240x240 px. Slice 102/155.
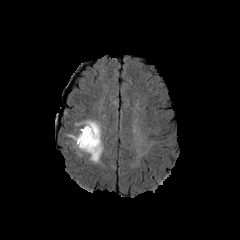
FLAIR MR image.
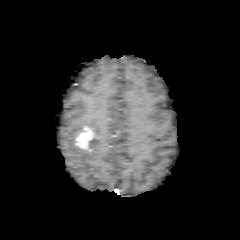
T1-weighted MR.
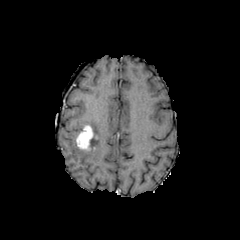
Same slice, post-contrast T1-weighted MR image.
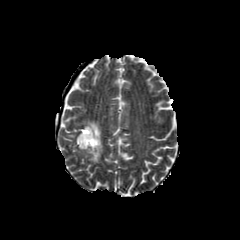
T2-weighted MRI.
{"edema": ["[x1=68, y1=128, x2=82, y2=146]", "[x1=78, y1=120, x2=102, y2=162]"], "enhancing_tumor": ["[x1=76, y1=124, x2=93, y2=150]"]}